512x512, CT image, Slice 62/96

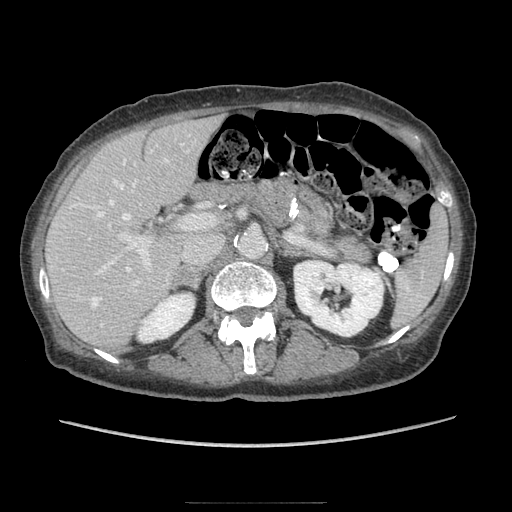 The pancreas is at rect(333, 235, 372, 262).